Image size 240x240
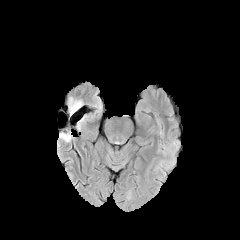
FLAIR MRI.
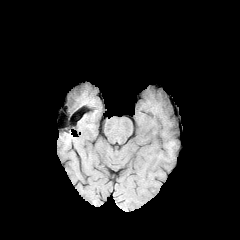
T1-weighted MR image.
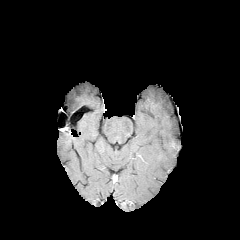
Same slice, post-contrast T1-weighted magnetic resonance.
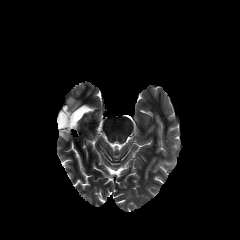
T2-weighted MR of the same slice.
The edema appears at x1=68, y1=97, x2=82, y2=119.